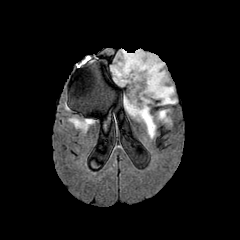
FLAIR MR.
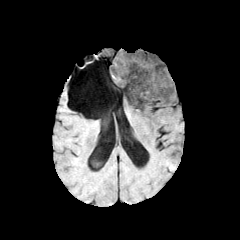
T1-weighted MR image.
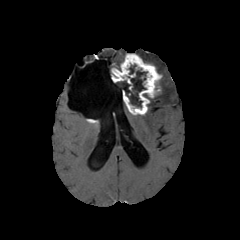
Post-contrast T1-weighted MR image.
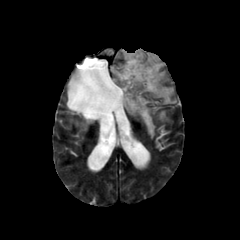
T2-weighted MR of the same slice.
Brain
Findings:
* edema: (x1=132, y1=83, x2=141, y2=99), (x1=110, y1=50, x2=127, y2=67), (x1=157, y1=109, x2=168, y2=121), (x1=124, y1=106, x2=155, y2=138), (x1=135, y1=50, x2=176, y2=105)
* non-enhancing tumor core: (x1=129, y1=64, x2=136, y2=74), (x1=120, y1=70, x2=146, y2=107)
* enhancing tumor: (x1=111, y1=54, x2=161, y2=114)